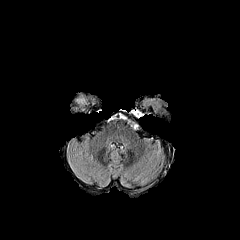
FLAIR MR image.
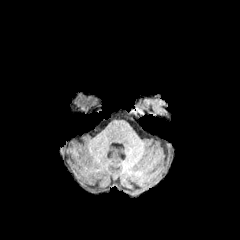
T1-weighted MR image of the same slice.
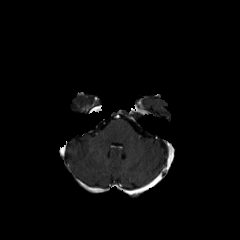
Post-contrast T1-weighted MR image of the same slice.
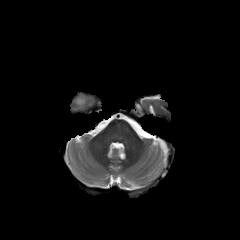
Same slice, T2-weighted MR image.
The edema is located at (x1=75, y1=95, x2=94, y2=107).